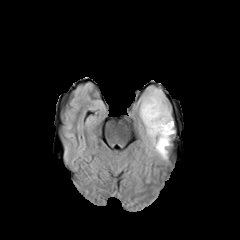
FLAIR MR image.
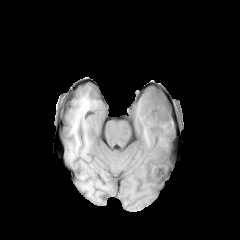
Same slice, T1-weighted magnetic resonance.
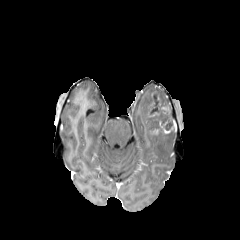
Same slice, post-contrast T1-weighted MR image.
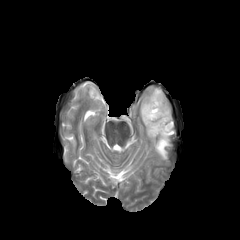
T2-weighted magnetic resonance.
Head
Non-enhancing tumor core — region(145, 86, 175, 135).
Edema — region(137, 85, 175, 161).